FLAIR MR image.
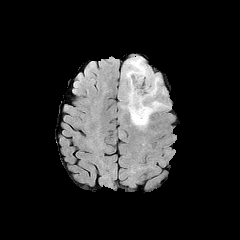
T1-weighted MR.
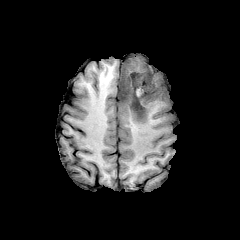
Post-contrast T1-weighted MR image.
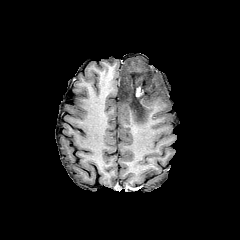
T2-weighted MR image.
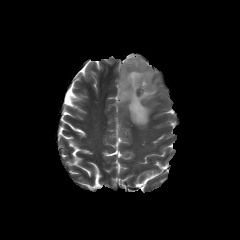
Head
{"edema": ["120,56,165,127"], "non-enhancing_tumor_core": ["120,72,152,113"]}